CT scan slice. Field of view 306x306 mm.

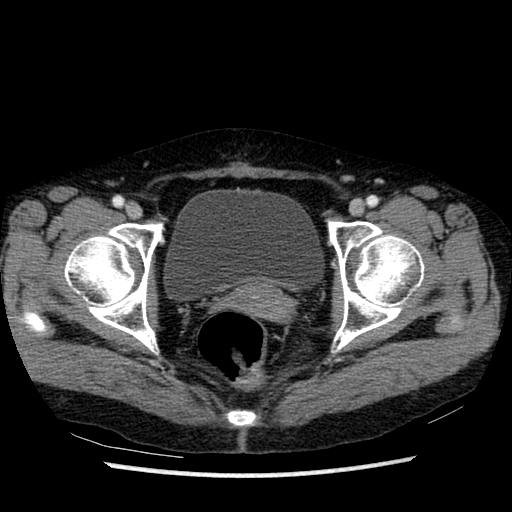 Urinary bladder: bounding box (left=163, top=188, right=324, bottom=302).